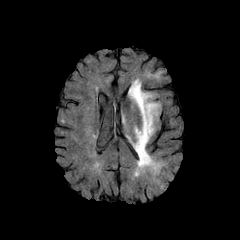
FLAIR MR image.
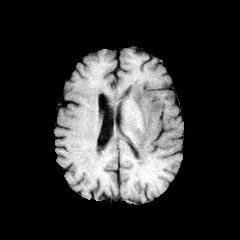
Same slice, T1-weighted MRI.
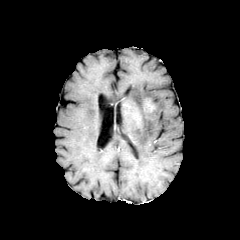
Post-contrast T1-weighted magnetic resonance.
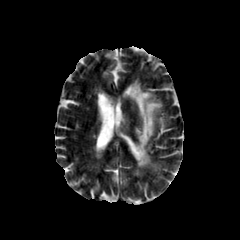
T2-weighted MR of the same slice.
Brain. Image size 240x240.
Edema at (126, 79, 161, 169).
Enhancing tumor at (145, 101, 156, 112).